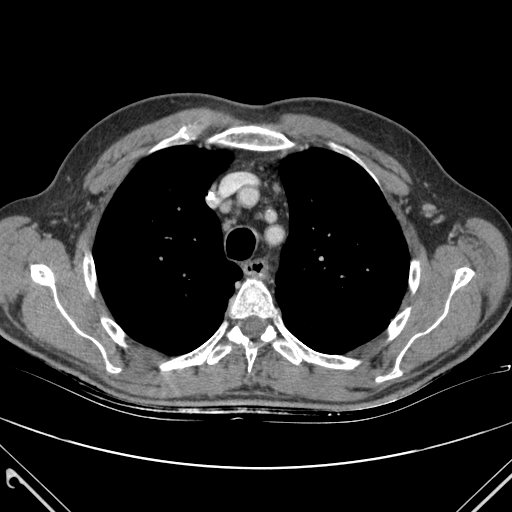

CT scan slice.

{"lung": ["box(275, 148, 409, 353)", "box(93, 146, 242, 355)"], "bone": ["box(388, 308, 410, 339)", "box(332, 143, 360, 162)", "box(160, 323, 230, 370)", "box(376, 300, 449, 381)", "box(231, 279, 276, 317)", "box(273, 318, 359, 368)", "box(409, 261, 419, 291)", "box(31, 265, 120, 372)", "box(261, 326, 275, 342)", "box(209, 126, 293, 150)", "box(228, 326, 256, 371)", "box(83, 256, 95, 296)", "box(450, 267, 473, 295)", "box(152, 127, 195, 150)", "box(101, 318, 125, 345)"]}